512x512; Slice 46 of 122; CT image

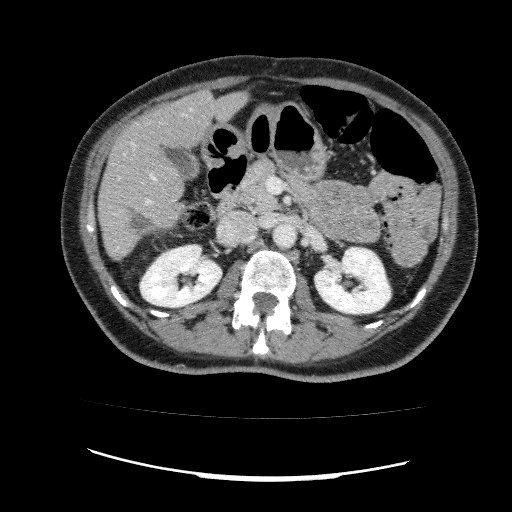 The hepatic lesion is located at (130,211,150,233). The liver is located at (97,90,249,260). 2 kidney regions appear at (140,245,221,306), (315,248,390,313).